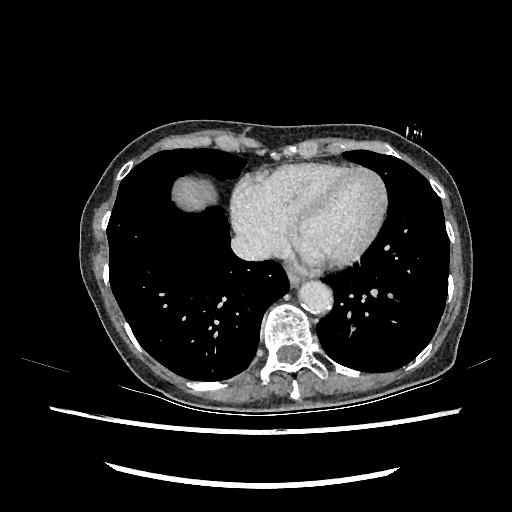 Computed tomography | Image size 512x512

The liver lies within rect(179, 182, 202, 208).